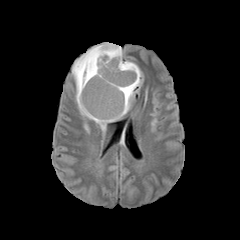
FLAIR magnetic resonance.
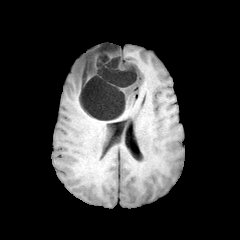
T1-weighted MR.
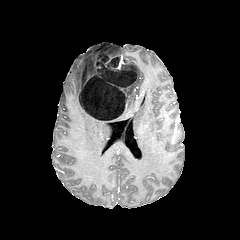
Post-contrast T1-weighted magnetic resonance of the same slice.
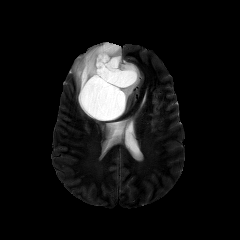
Same slice, T2-weighted MR.
Head. Image size 240x240.
Non-enhancing tumor core at [78,44,137,121].
Enhancing tumor at [118,55,125,69].
Edema at [72,44,112,131], [122,60,143,115].